FLAIR magnetic resonance.
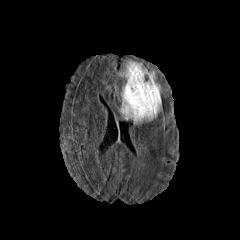
T1-weighted MR image.
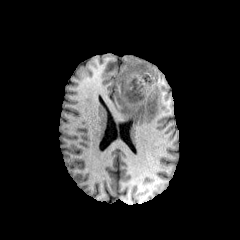
Post-contrast T1-weighted MRI.
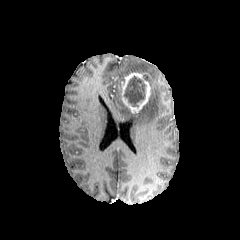
T2-weighted MR.
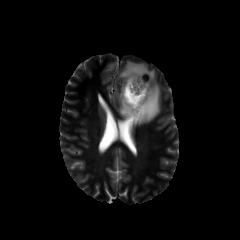
240x240; Head
2 edema regions are located at (118, 61, 148, 76), (120, 71, 161, 125). The non-enhancing tumor core is bounded by (124, 75, 144, 106). The enhancing tumor is located at (120, 72, 151, 113).